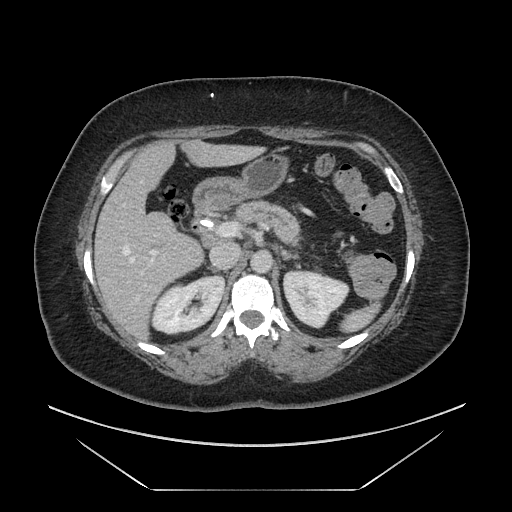

Computed tomography. Pancreas = box=[235, 202, 299, 241].